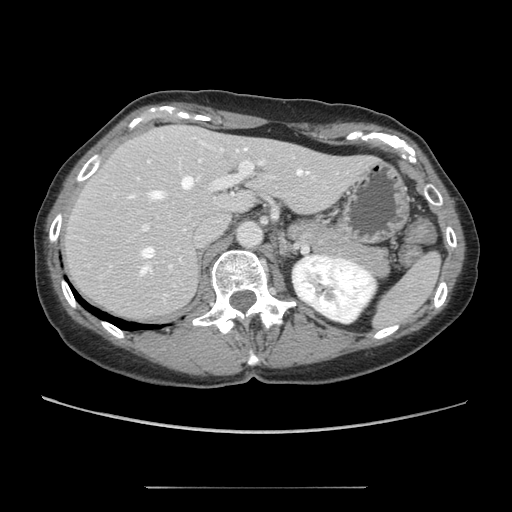
CT slice. Abdomen. The pancreas lies within rect(287, 216, 351, 256).